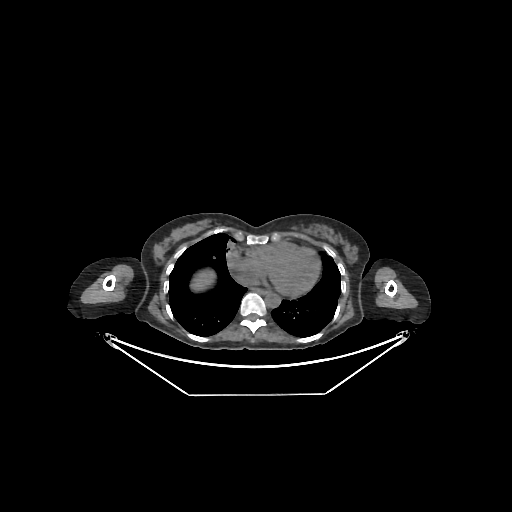
CT scan slice. 512x512. Abdomen.

The liver appears at [x1=194, y1=279, x2=209, y2=286].